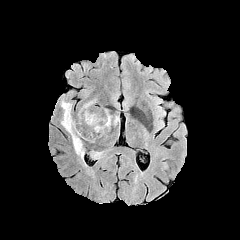
FLAIR MR.
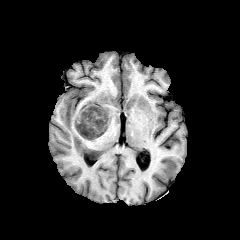
T1-weighted MRI.
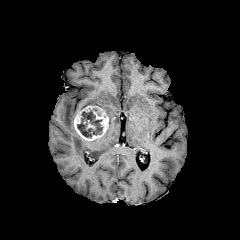
Same slice, post-contrast T1-weighted magnetic resonance.
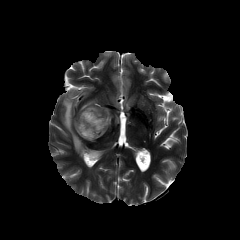
Same slice, T2-weighted MRI.
Brain, 240x240
Non-enhancing tumor core = 77 110 103 137.
Enhancing tumor = 74 106 108 140.
Edema = 105 109 112 128, 90 150 105 159, 81 99 95 108, 60 98 84 158.